512x512 px, CT

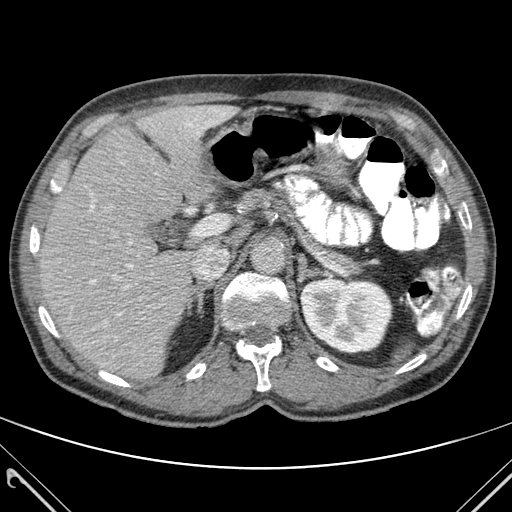

Annotated regions:
* liver: box(40, 106, 238, 380)
* bone: box(48, 180, 60, 196); box(457, 285, 471, 317); box(317, 357, 337, 370); box(99, 371, 128, 386); box(435, 160, 446, 173); box(397, 354, 425, 373); box(39, 307, 58, 336); box(223, 273, 287, 328); box(30, 224, 39, 253); box(187, 364, 205, 378); box(237, 337, 280, 391); box(459, 203, 471, 228)
* kidney: box(301, 279, 390, 351)